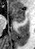

Magnetic resonance | Image size 35x49
anterior_hippocampus:
  - (x1=8, y1=5, x2=24, y2=21)
posterior_hippocampus:
  - (x1=18, y1=22, x2=23, y2=22)